FLAIR MR image.
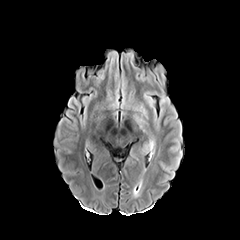
T1-weighted MR.
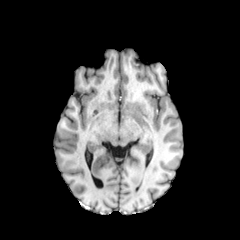
Post-contrast T1-weighted MRI.
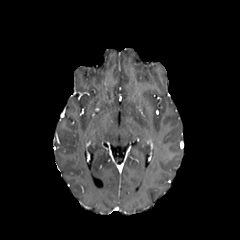
T2-weighted MR image.
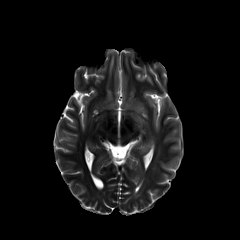
Brain
{"edema": ["box(139, 142, 149, 154)", "box(143, 93, 158, 128)", "box(121, 83, 149, 134)"]}